CT image. Slice 265 of 461.

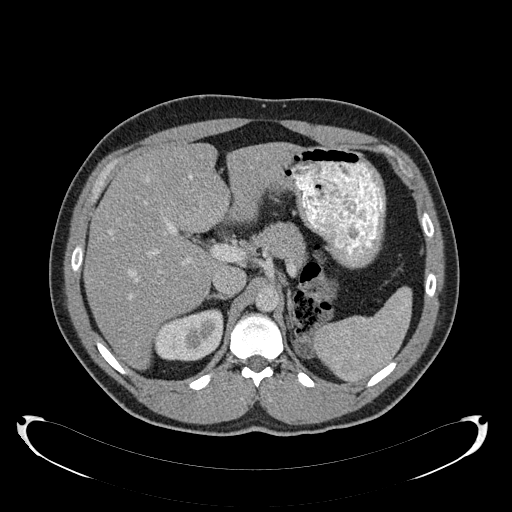

Liver — box=[85, 143, 298, 368].
Kidney — box=[152, 310, 222, 360].